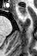
Image size 37x56, MRI slice
{
  "anterior_hippocampus": [
    "(left=19, top=6, right=26, bottom=16)"
  ]
}